Medial temporal lobe, Field of view 37 mm wide, 1.00 mm slice spacing, Slice index 9, MR, Image size 37x50
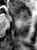 {"anterior_hippocampus": ["x1=10, y1=6, x2=30, y2=19"]}